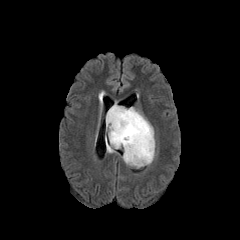
FLAIR MRI.
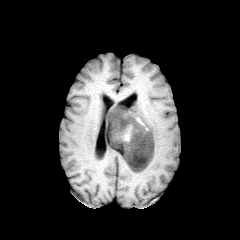
Same slice, T1-weighted MR image.
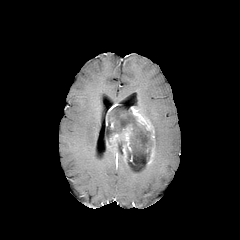
Post-contrast T1-weighted magnetic resonance of the same slice.
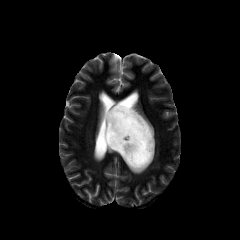
T2-weighted MR image of the same slice.
Head, Image size 240x240
3 enhancing tumor regions are bounded by x1=130, y1=107, x2=154, y2=141; x1=148, y1=146, x2=154, y2=165; x1=106, y1=125, x2=132, y2=160. The non-enhancing tumor core is at x1=105, y1=105, x2=153, y2=168.